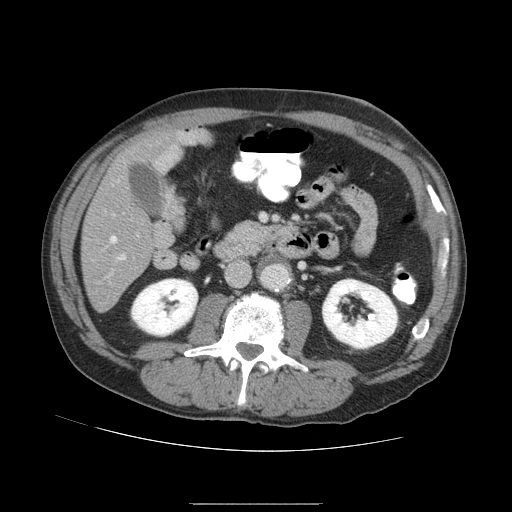

Liver. Computed tomography.

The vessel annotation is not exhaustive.
Hepatic vessel = <bbox>118, 254, 125, 259</bbox>, <bbox>110, 236, 116, 242</bbox>.